FLAIR MRI.
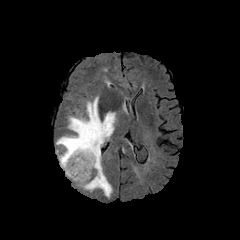
T1-weighted MR image.
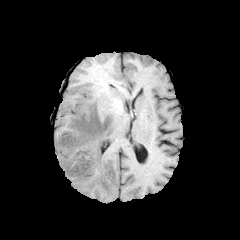
Post-contrast T1-weighted MRI.
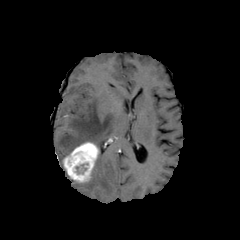
T2-weighted magnetic resonance.
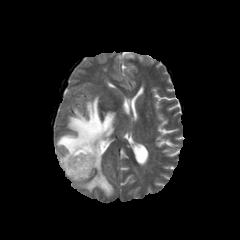
Image size 240x240
The enhancing tumor lies within 62:142:99:183. The edema is bounded by 56:96:115:197.